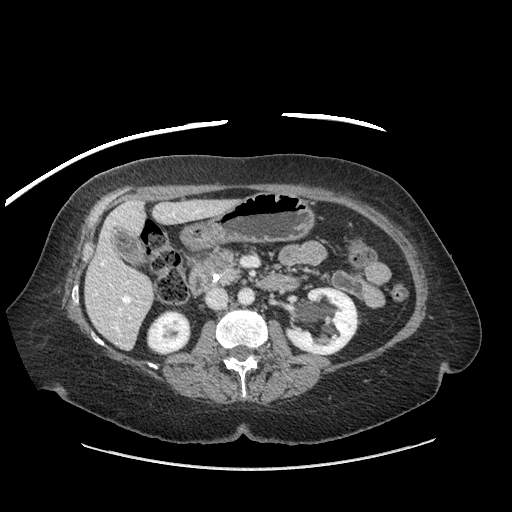
Image size 512x512; CT; Abdomen
pancreatic_tumor:
  - x1=208, y1=255, x2=231, y2=271
pancreas:
  - x1=196, y1=250, x2=242, y2=285